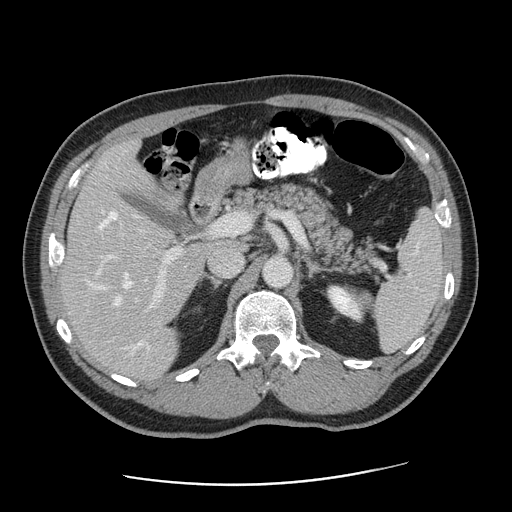

CT slice
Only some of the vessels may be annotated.
<segmentation>
  <hepatic_vessel>(124,273,131,287), (115,298,121,304), (98,255,113,273), (147,345,148,347), (149,303,154,308), (164,247,184,265), (243,245,245,246), (155,268,165,299), (207,244,242,276), (133,342,145,351), (210,213,250,235), (88,282,104,288), (98,212,116,229)</hepatic_vessel>
</segmentation>